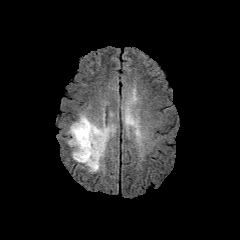
FLAIR MRI.
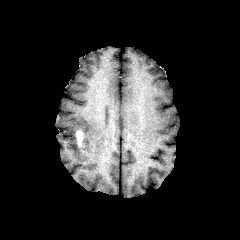
T1-weighted MRI of the same slice.
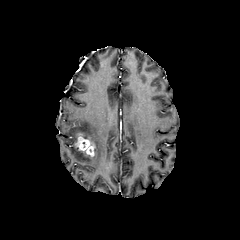
Same slice, post-contrast T1-weighted MRI.
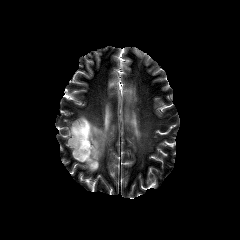
T2-weighted MRI.
240x240
<segmentation>
  <edema>120, 102, 137, 129; 66, 114, 117, 171</edema>
  <enhancing_tumor>76, 134, 93, 156</enhancing_tumor>
</segmentation>